Liver | CT image | Slice index 53

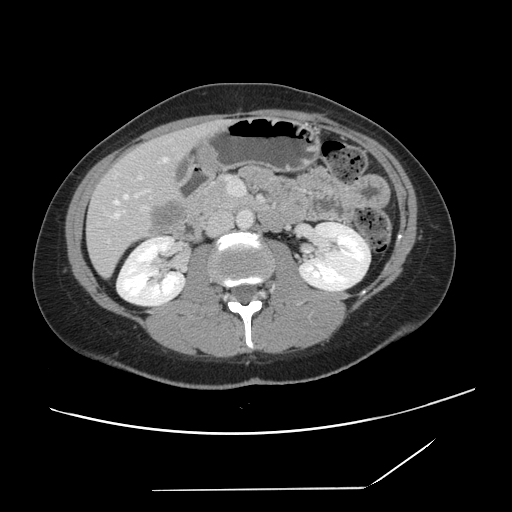 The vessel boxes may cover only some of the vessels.
8 hepatic vessel regions appear at <bbox>111, 213, 118, 218</bbox>, <bbox>142, 206, 147, 208</bbox>, <bbox>135, 191, 148, 197</bbox>, <bbox>114, 201, 118, 204</bbox>, <bbox>159, 158, 166, 163</bbox>, <bbox>124, 195, 127, 198</bbox>, <bbox>139, 176, 141, 178</bbox>, <bbox>122, 211, 124, 212</bbox>. The liver tumor is located at <bbox>149, 201, 183, 231</bbox>.